512x512 px. CT slice.

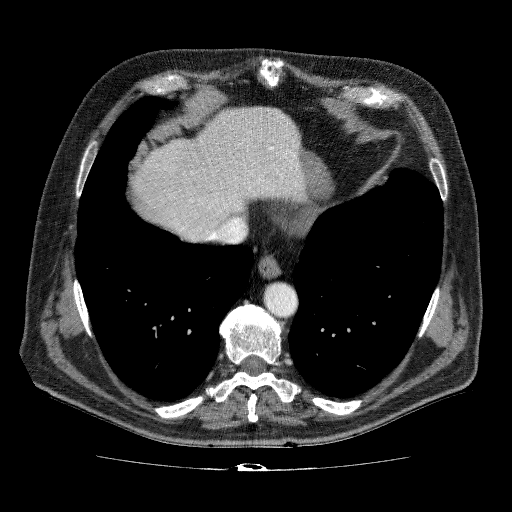
Annotated regions:
- liver: x1=130, y1=107, x2=305, y2=242